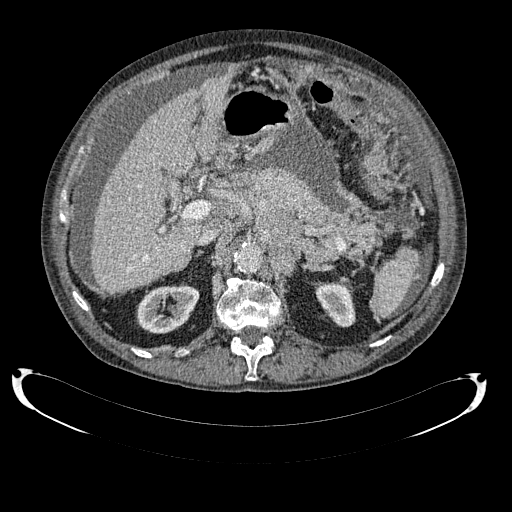
512x512 px, CT, Liver
Segmented structures:
* kidney: (x1=316, y1=283, x2=354, y2=326), (x1=138, y1=286, x2=198, y2=332)
* liver: (x1=90, y1=71, x2=235, y2=293)